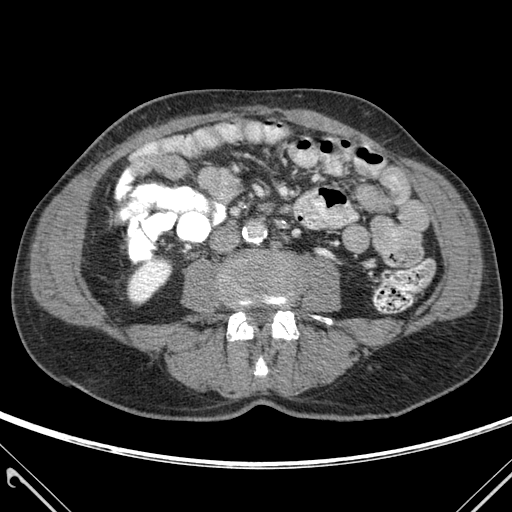 Abdomen | 512x512 px | CT scan slice

Bone at l=255, t=358, r=267, b=375; l=228, t=312, r=252, b=340; l=223, t=259, r=298, b=339.
Kidney at l=129, t=259, r=169, b=301.